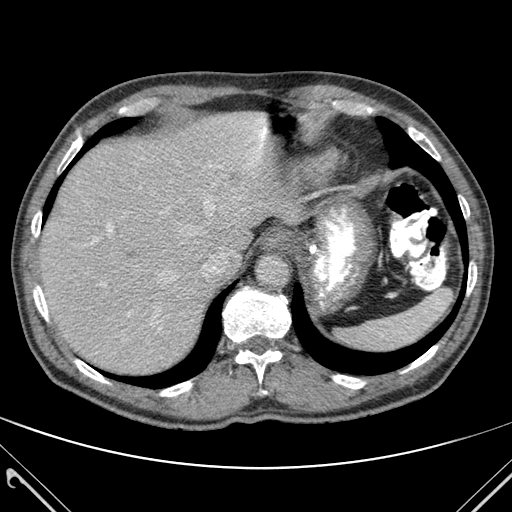

Image size 512x512. CT.

The liver is located at (39,112,304,375). 5 lung regions are bounded by (75,118,134,161), (376,117,467,262), (109,283,234,388), (44,179,62,217), (291,284,460,374). The hepatic lesion lies within (230,172,239,185). 12 bone regions are bounded by (409,128,440,159), (459,196,469,217), (75,360,107,383), (58,137,81,172), (333,375,364,388), (404,346,437,372), (235,350,281,382), (34,286,47,320), (223,287,290,342), (467,262,476,293), (160,381,191,396), (31,212,41,236).